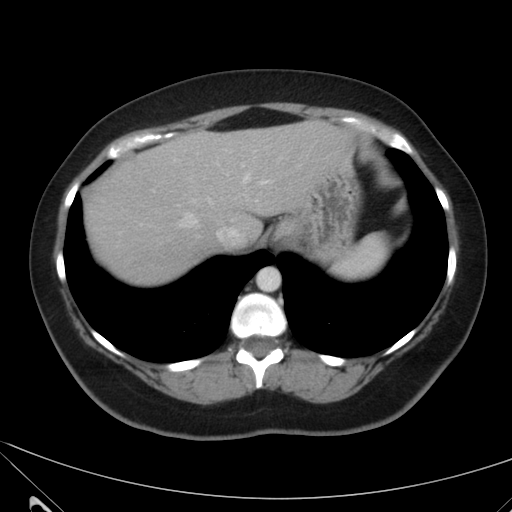
CT

Liver — [85,120,351,283].